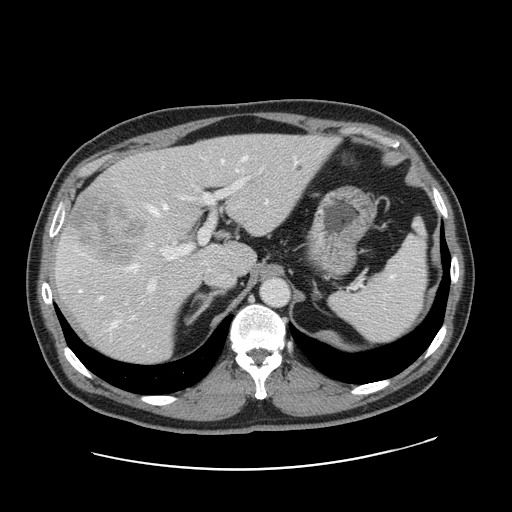 Abdomen; 512x512 px; CT slice
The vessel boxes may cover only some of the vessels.
Liver tumor: bounding box 70,195,147,270.
Largest 15 of 19 hepatic vessel regions: bounding box 160,238,193,258; 148,242,152,245; 179,194,192,198; 199,210,218,243; 242,155,246,160; 195,186,199,189; 147,205,159,214; 201,178,246,205; 148,281,155,291; 226,206,236,213; 236,169,242,171; 128,264,139,271; 162,202,167,208; 294,155,298,162; 265,200,267,203.